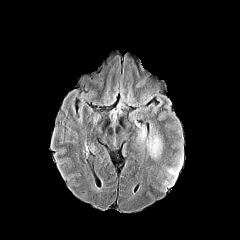
FLAIR MR.
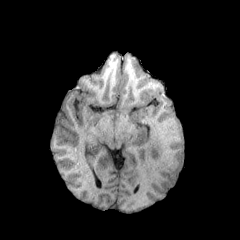
T1-weighted magnetic resonance.
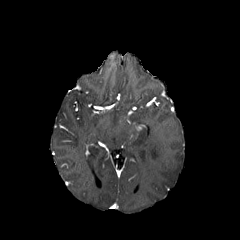
Post-contrast T1-weighted magnetic resonance.
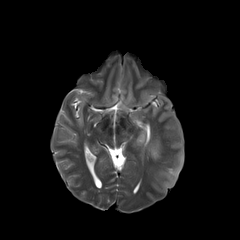
T2-weighted magnetic resonance of the same slice.
Image size 240x240
2 edema regions are located at 147,123,162,160; 166,154,182,179.